MRI slice, Hippocampus
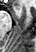
Anterior hippocampus = (x1=14, y1=6, x2=19, y2=9).